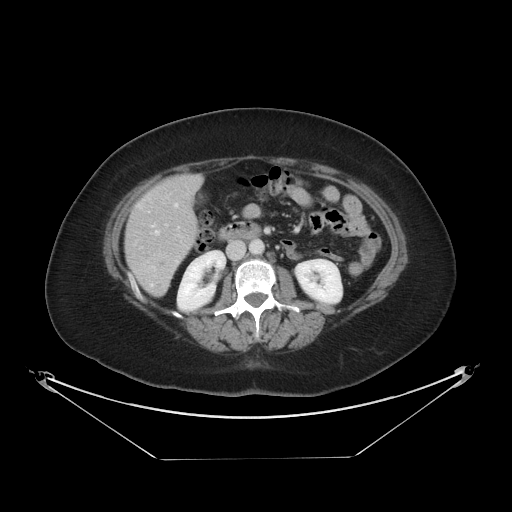

CT image

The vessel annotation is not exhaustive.
hepatic vessel: [155,230,158,233]